Slice index 88
FLAIR MR image.
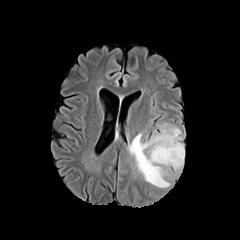
T1-weighted MRI.
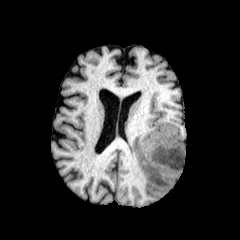
Post-contrast T1-weighted MRI.
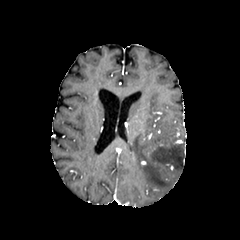
T2-weighted magnetic resonance.
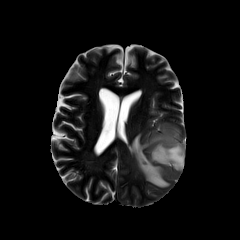
Edema: (x1=129, y1=123, x2=185, y2=187).